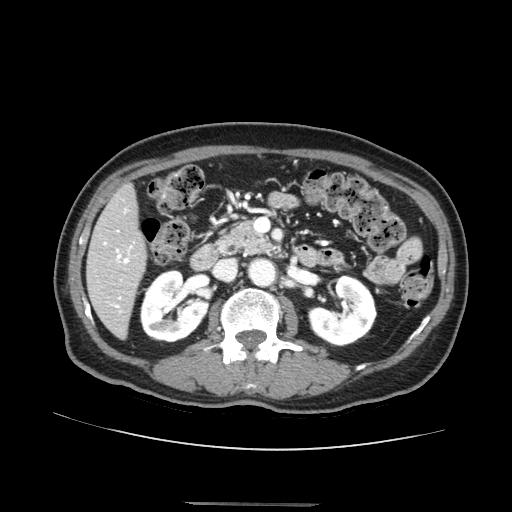
CT image. 512x512.
Pancreas at {"x1": 229, "y1": 222, "x2": 267, "y2": 252}.